Slice 76/110; MRI
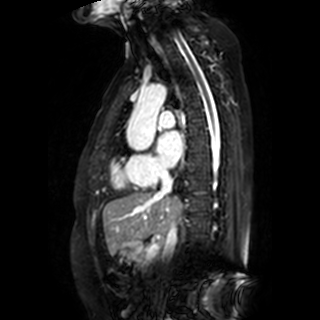
Left atrium: box=[156, 131, 182, 167].